CT image; Abdomen
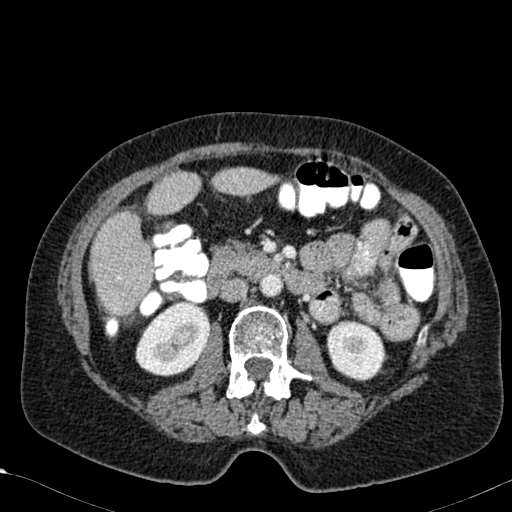 kidney:
  - 327 321 384 379
  - 136 298 210 375
liver:
  - 146 173 198 213
  - 92 212 151 313
  - 213 168 274 194